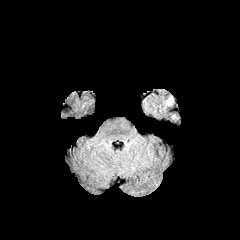
FLAIR MRI.
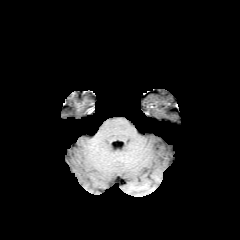
T1-weighted MR image of the same slice.
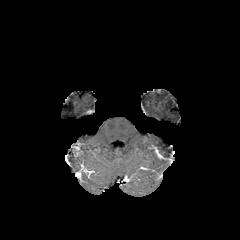
Post-contrast T1-weighted MRI.
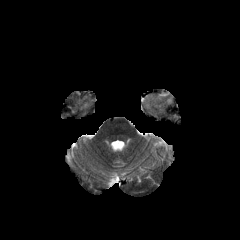
T2-weighted MR image.
Brain
- edema: 163 96 173 108